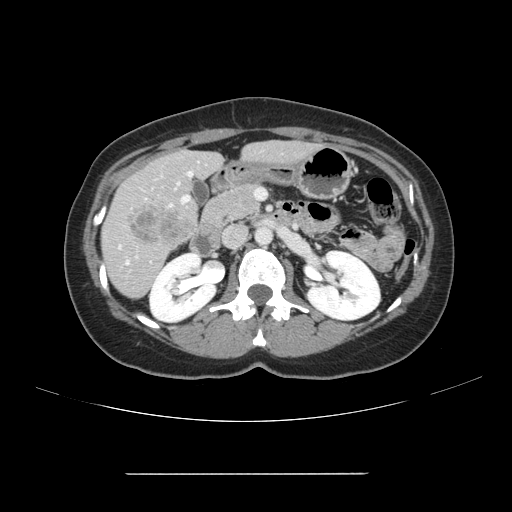
Image size 512x512, CT
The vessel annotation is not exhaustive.
{
  "hepatic_vessel": [
    "(169,204,172,206)",
    "(118,245,120,248)",
    "(177,182,178,185)",
    "(181,196,189,202)",
    "(126,261,128,263)",
    "(188,172,191,175)"
  ],
  "liver_tumor": [
    "(129,203,190,241)"
  ]
}